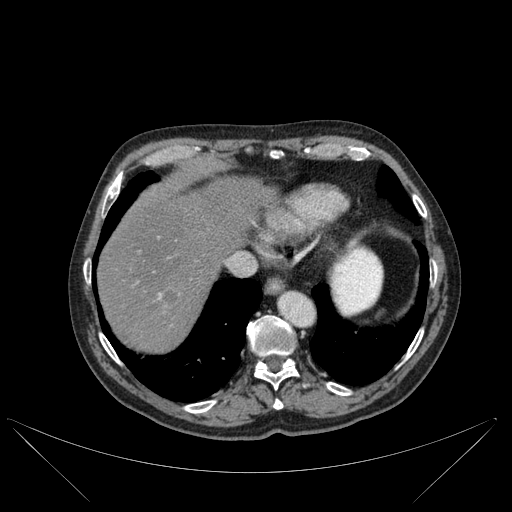

Computed tomography | Abdomen

Liver lesion: bounding box l=163, t=290, r=177, b=301.
Bone: bounding box l=269, t=152, r=281, b=158; l=83, t=264, r=90, b=282; l=274, t=399, r=282, b=409; l=406, t=329, r=423, b=359; l=326, t=382, r=350, b=395; l=430, t=263, r=437, b=283; l=99, t=333, r=119, b=363; l=413, t=195, r=426, b=216; l=247, t=315, r=298, b=389; l=105, t=176, r=120, b=199; l=184, t=400, r=215, b=413.
Liver: bounding box l=98, t=176, r=276, b=353.
Lung: bounding box l=310, t=243, r=428, b=384; l=98, t=279, r=261, b=401; l=92, t=171, r=158, b=293; l=377, t=165, r=418, b=223.